CT slice, Image size 512x512

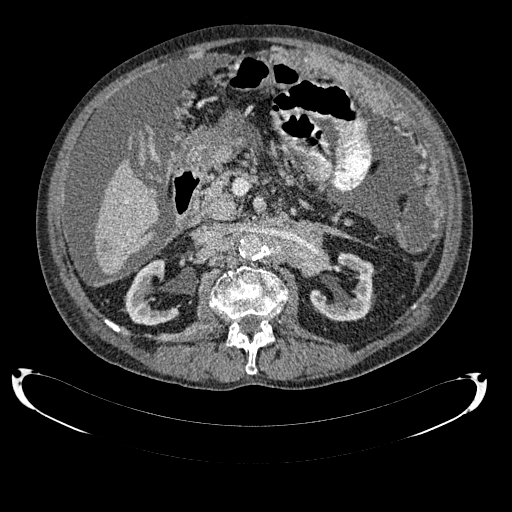
liver:
  - l=95, t=158, r=157, b=274
hepatic_lesion:
  - l=101, t=241, r=111, b=253
kidney:
  - l=126, t=260, r=177, b=324
  - l=306, t=252, r=373, b=320